Computed tomography. Field of view 432x432 mm.

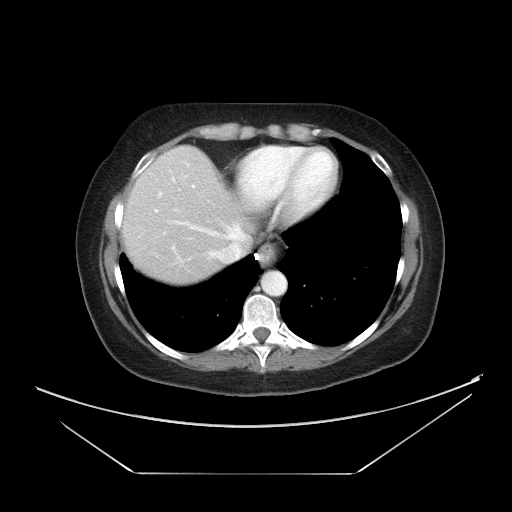
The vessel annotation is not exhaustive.
Segmented structures:
• hepatic vessel: rect(224, 224, 243, 240); rect(163, 232, 165, 234); rect(178, 257, 180, 260); rect(172, 245, 175, 252); rect(192, 185, 194, 187); rect(209, 246, 240, 258); rect(231, 245, 233, 246); rect(158, 193, 160, 196); rect(155, 209, 157, 212); rect(174, 221, 179, 223); rect(191, 227, 221, 235); rect(186, 164, 188, 165)